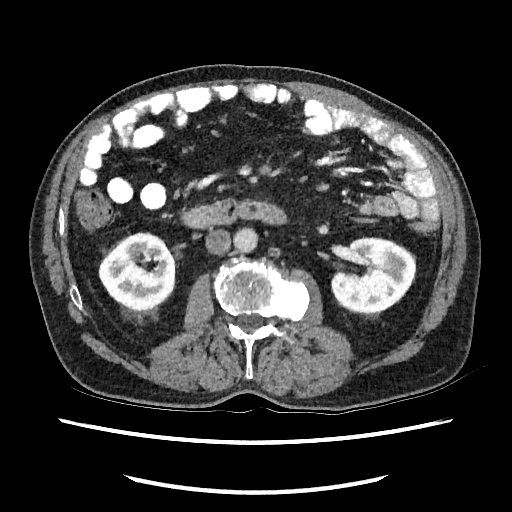

CT
Kidney — <bbox>99, 232, 174, 317</bbox>, <bbox>331, 237, 415, 314</bbox>.